Image width 348 mm, Pelvis, CT scan slice, Slice index 84
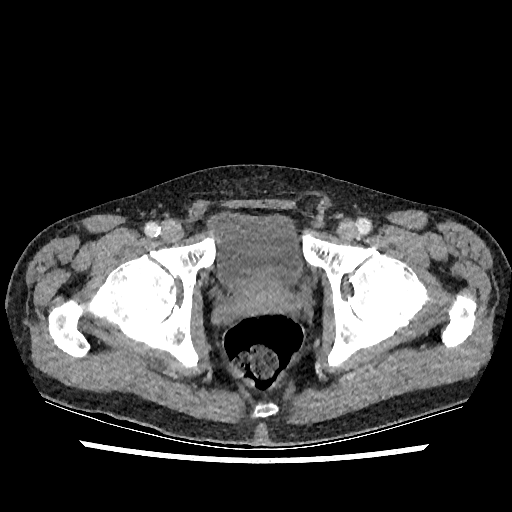
Annotated regions:
- urinary bladder: x1=205, y1=211, x2=312, y2=321